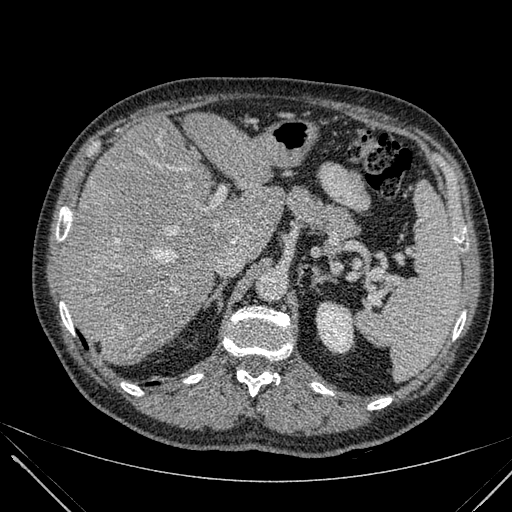 CT
{
  "liver": [
    "[x1=62, y1=113, x2=284, y2=365]"
  ],
  "kidney": [
    "[x1=317, y1=304, x2=352, y2=352]"
  ]
}